Computed tomography, Image width 351 mm 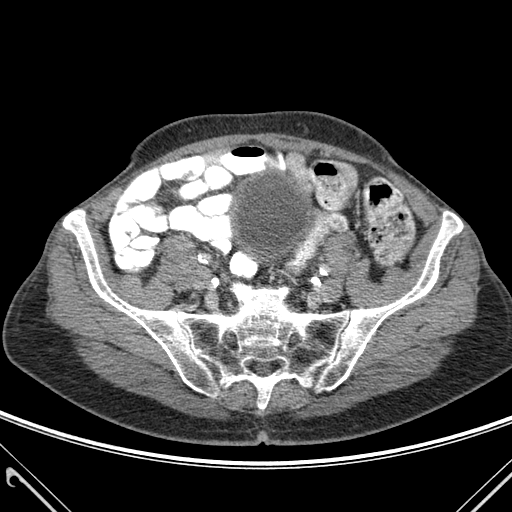
The bone is at {"x1": 63, "y1": 210, "x2": 462, "y2": 408}.